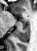
MR image.
The posterior hippocampus is bounded by l=16, t=24, r=29, b=41.